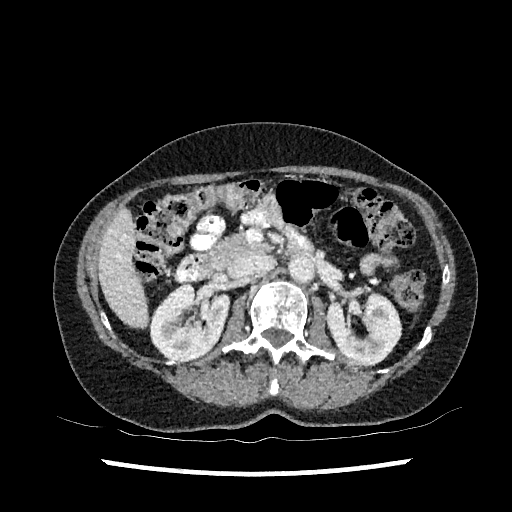 CT scan slice. 512x512. 2 kidney regions are located at [151, 284, 228, 360], [328, 295, 400, 364]. The liver is at [99, 210, 147, 327].